FLAIR MRI.
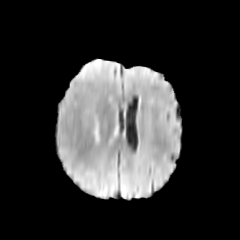
T1-weighted MRI.
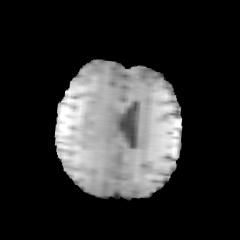
Post-contrast T1-weighted magnetic resonance.
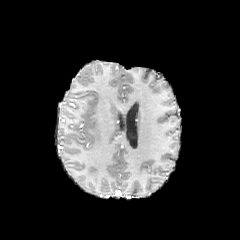
T2-weighted MRI.
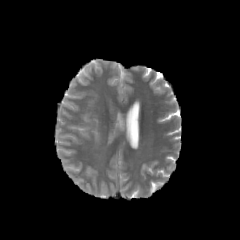
Brain
The edema is at (x1=93, y1=119, x2=100, y2=145).